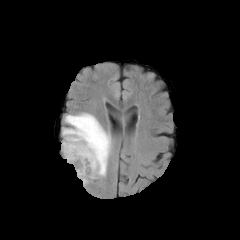
FLAIR MRI.
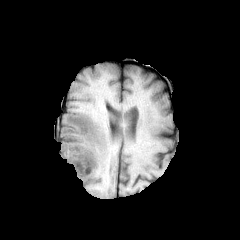
T1-weighted MR of the same slice.
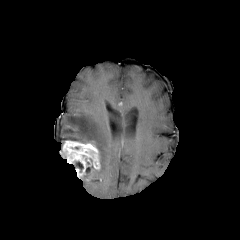
Post-contrast T1-weighted magnetic resonance.
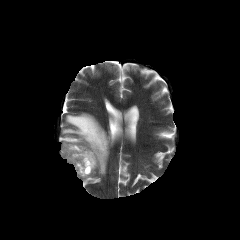
T2-weighted MR of the same slice.
Head
The enhancing tumor appears at bbox=[61, 139, 100, 183]. The edema is at bbox=[62, 113, 110, 175].